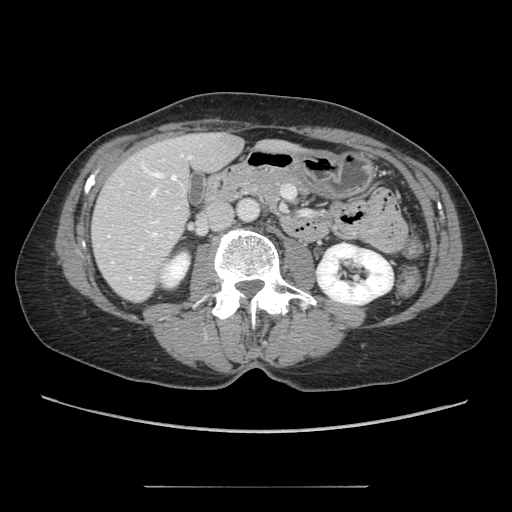

Computed tomography
The pancreas is located at x1=224 y1=163 x2=313 y2=213.